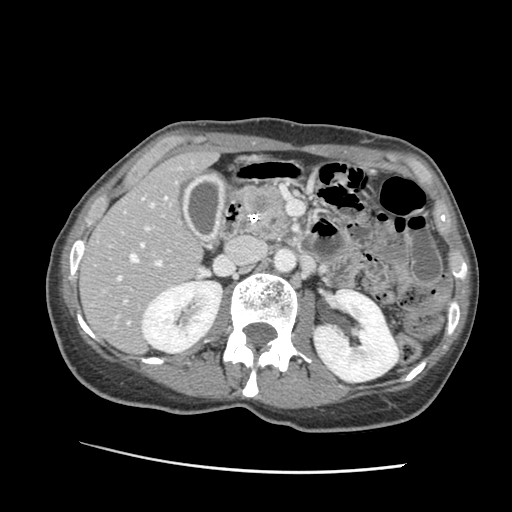

Computed tomography
pancreatic tumor: [x1=254, y1=196, x2=270, y2=213] | pancreas: [x1=244, y1=187, x2=290, y2=240]